FLAIR magnetic resonance.
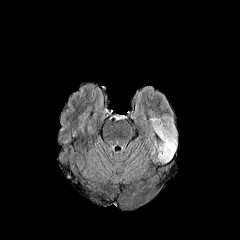
T1-weighted MR.
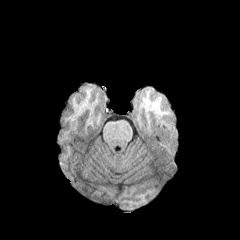
Post-contrast T1-weighted magnetic resonance.
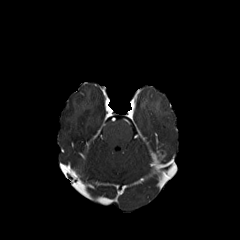
T2-weighted MRI.
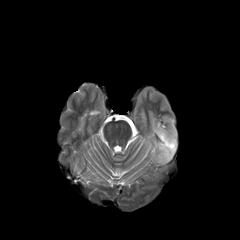
240x240, Brain
Findings:
- enhancing tumor: box=[156, 146, 167, 160]
- edema: box=[146, 117, 177, 163]